Computed tomography, Lower abdomen
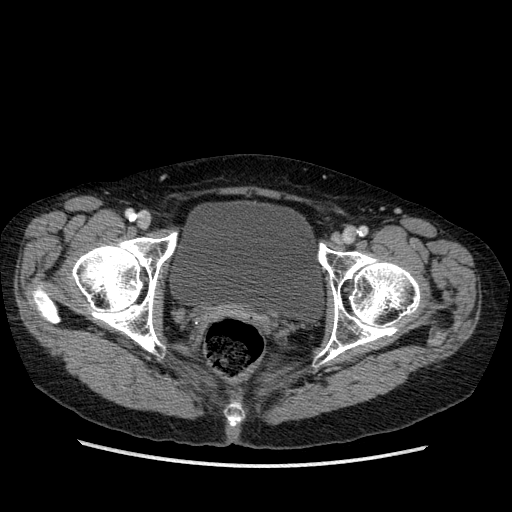 The urinary bladder is bounded by x1=168 y1=200 x2=327 y2=324.